512x512; CT scan slice; Field of view 464x464 mm; Liver 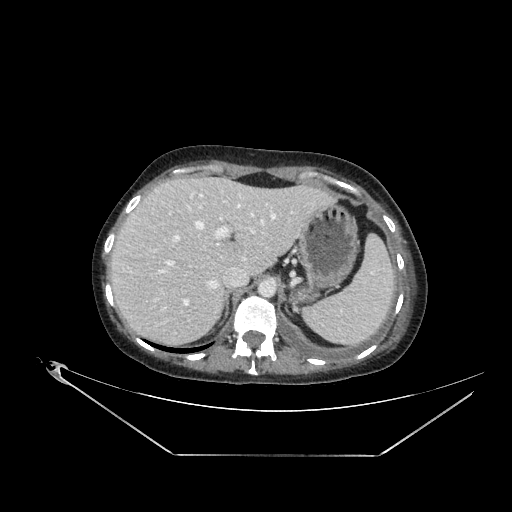

{
  "liver": [
    "114:180:326:340"
  ]
}